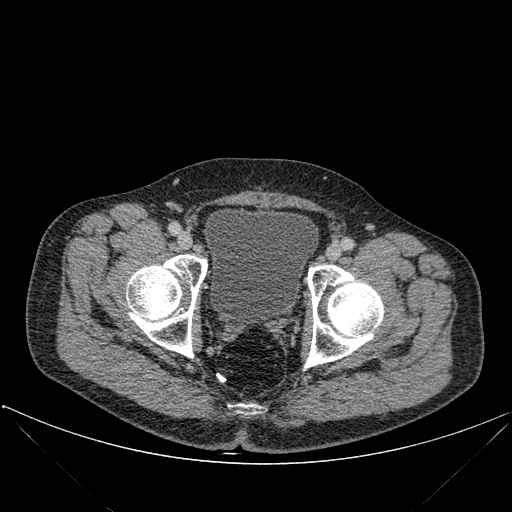

Computed tomography; Pelvis
{"urinary_bladder": ["204,206,318,325"], "bone": ["233,404,256,413", "304,265,383,368", "126,255,207,357"]}